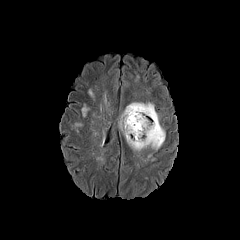
FLAIR magnetic resonance.
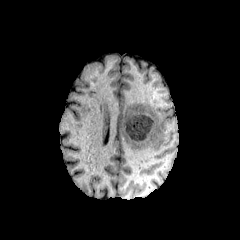
T1-weighted magnetic resonance of the same slice.
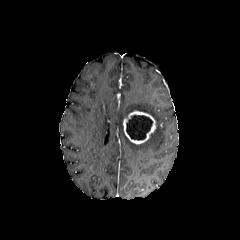
Post-contrast T1-weighted MRI.
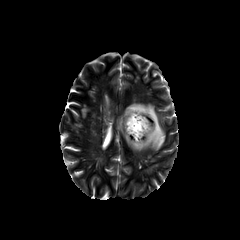
Same slice, T2-weighted MR.
240x240 | Brain
Enhancing tumor = 122, 110, 156, 144.
Edema = 123, 103, 165, 152.
Non-enhancing tumor core = 126, 115, 153, 140.